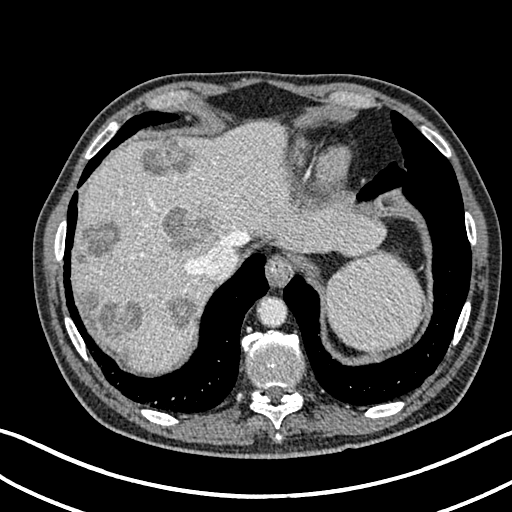
CT image, 512x512

<segmentation>
  <liver><box>73,123,385,371</box></liver>
  <hepatic_lesion><box>76,253,85,261</box>, <box>167,297,195,329</box>, <box>115,351,128,362</box>, <box>142,139,195,175</box>, <box>81,294,142,336</box>, <box>161,207,211,250</box>, <box>82,222,118,256</box></hepatic_lesion>
</segmentation>